FLAIR magnetic resonance.
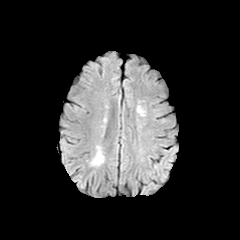
T1-weighted MR image.
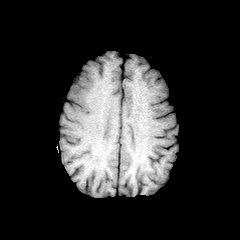
Post-contrast T1-weighted MR image.
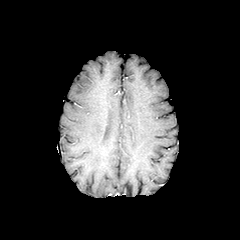
T2-weighted magnetic resonance.
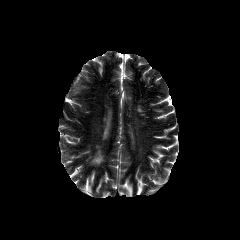
Image size 240x240; Brain
The edema appears at [x1=91, y1=152, x2=103, y2=165].